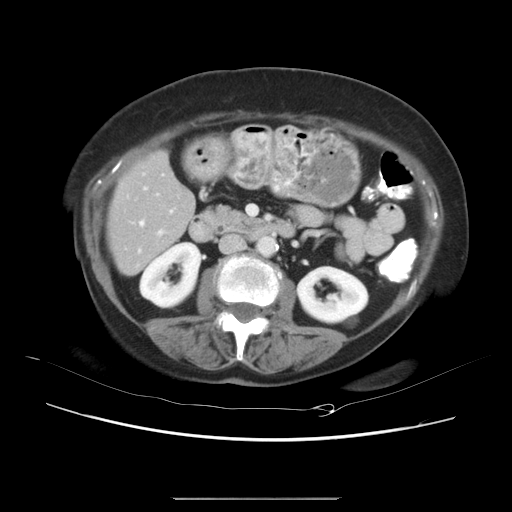 CT
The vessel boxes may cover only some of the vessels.
Segmented structures:
• hepatic vessel: (x1=144, y1=187, x2=146, y2=189), (x1=142, y1=174, x2=144, y2=175), (x1=156, y1=194, x2=159, y2=195), (x1=169, y1=209, x2=173, y2=213), (x1=138, y1=221, x2=144, y2=225), (x1=137, y1=248, x2=140, y2=252), (x1=136, y1=264, x2=138, y2=266), (x1=131, y1=222, x2=133, y2=223), (x1=157, y1=229, x2=165, y2=234), (x1=127, y1=196, x2=128, y2=198)